Slice index 404; Abdomen; CT scan slice; Image size 512x512 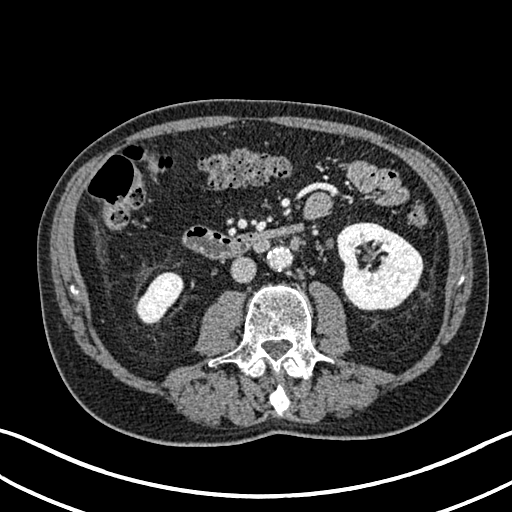
2 kidney regions appear at [x1=338, y1=223, x2=422, y2=309], [x1=137, y1=273, x2=182, y2=322].